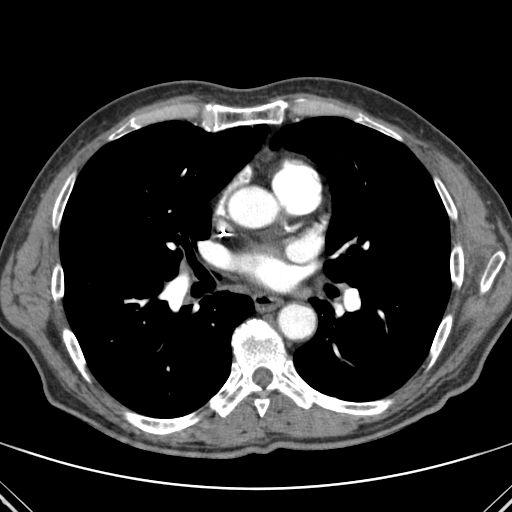

CT scan slice
Segmented structures:
* lung: [60,120,269,417], [324,284,338,298], [270,117,450,401]
* bone: [51,265,63,300], [429,315,451,366], [353,114,401,139], [480,251,504,293], [254,398,269,416], [160,278,187,311], [52,173,74,227], [450,245,463,286], [435,178,456,219], [63,329,88,380], [109,118,140,139], [210,319,391,416], [124,412,199,434], [205,100,288,130]